Image size 512x512 | Slice 56 of 90 | CT slice
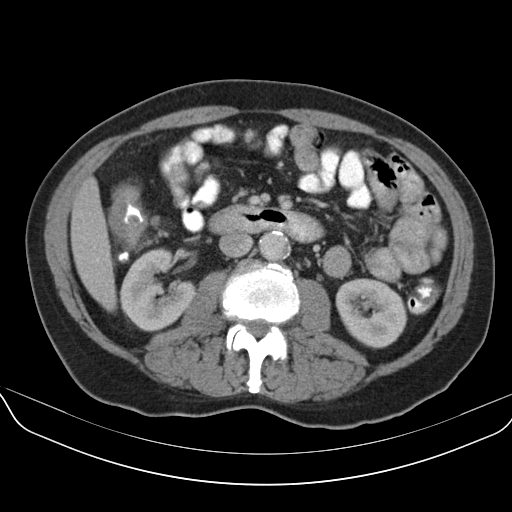
The colon tumor is at (108,186,147,246).